Computed tomography. Slice 289 of 366.

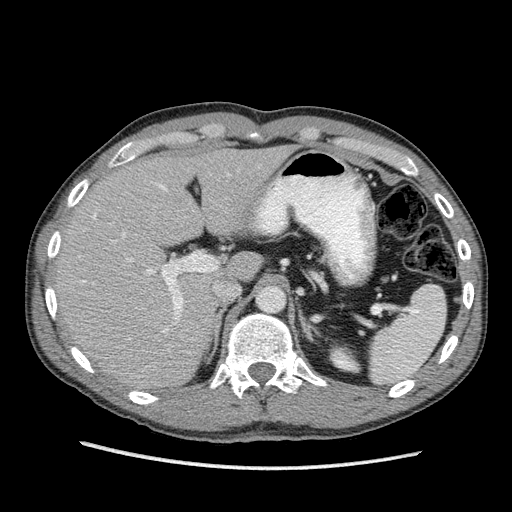
The liver is at [x1=50, y1=144, x2=298, y2=392]. The kidney lies within [x1=333, y1=351, x2=356, y2=369].